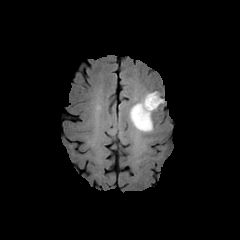
FLAIR magnetic resonance.
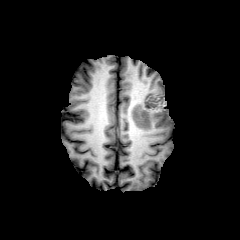
T1-weighted MRI.
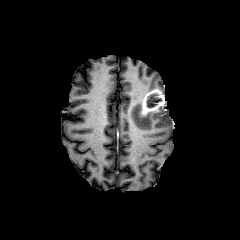
Post-contrast T1-weighted magnetic resonance of the same slice.
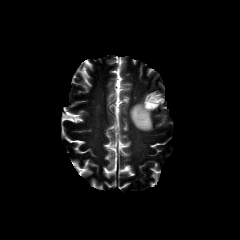
T2-weighted MR image.
Brain.
The non-enhancing tumor core is bounded by (x1=147, y1=94, x2=160, y2=107). The enhancing tumor lies within (x1=140, y1=90, x2=164, y2=117). The edema lies within (x1=129, y1=94, x2=156, y2=132).